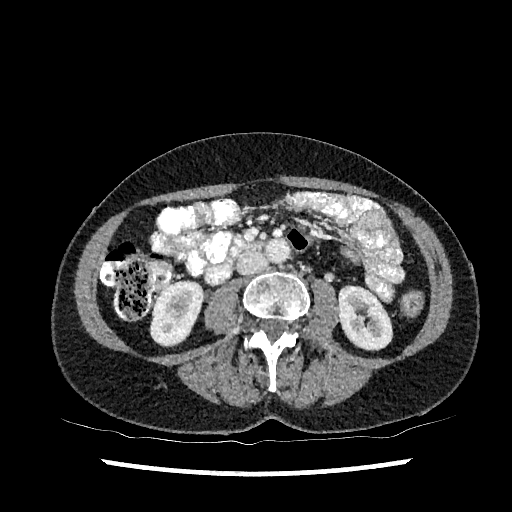 Computed tomography | Abdomen
Annotated regions:
- kidney: region(339, 286, 391, 349); region(151, 282, 202, 345)